CT slice. Field of view 381x381 mm. Slice 461/826. 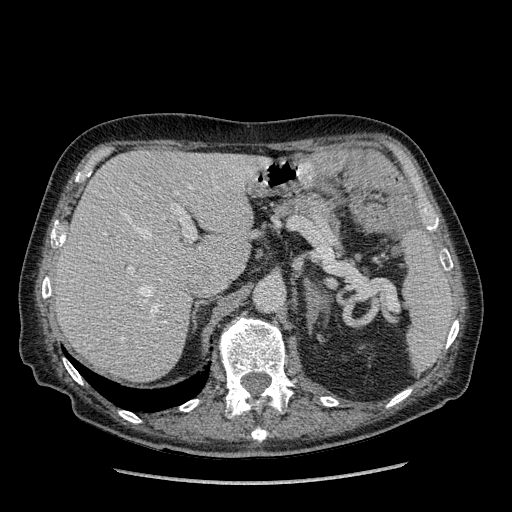

<segmentation>
  <liver>56,151,260,381</liver>
</segmentation>